CT image. 512x512 px. 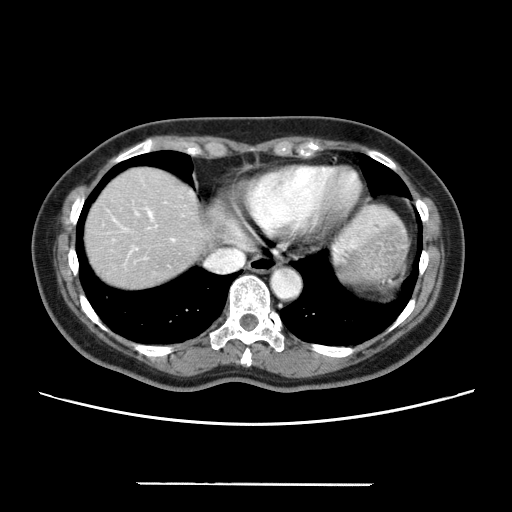 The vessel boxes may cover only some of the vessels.
Findings:
• hepatic vessel: (x1=149, y1=212, x2=150, y2=216)